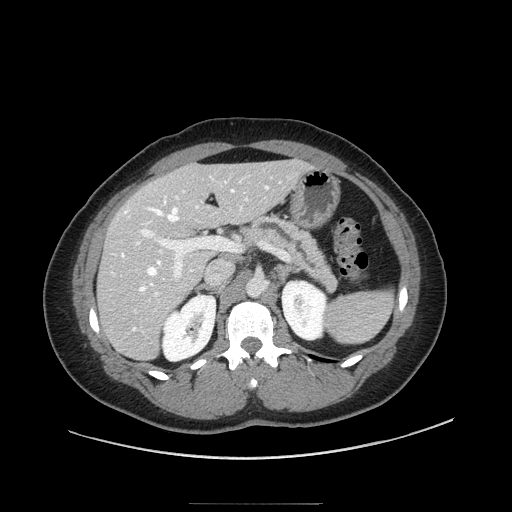 CT
The pancreas is located at bbox=[241, 213, 339, 292].